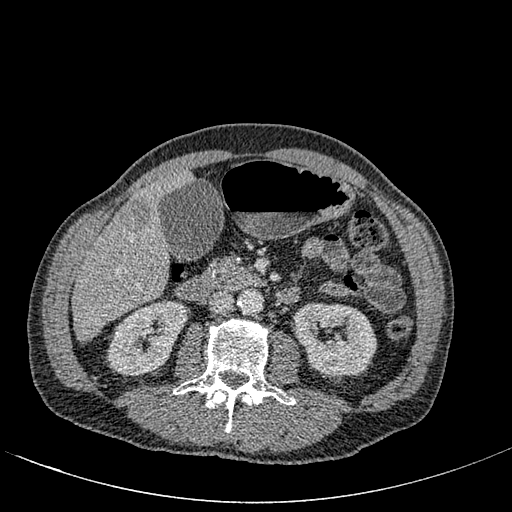 CT image
Segmented structures:
* focal liver lesion: {"x1": 120, "y1": 196, "x2": 152, "y2": 233}
* kidney: {"x1": 108, "y1": 301, "x2": 187, "y2": 375}, {"x1": 294, "y1": 299, "x2": 376, "y2": 376}
* liver: {"x1": 72, "y1": 170, "x2": 193, "y2": 341}